Slice index 97
FLAIR MR image.
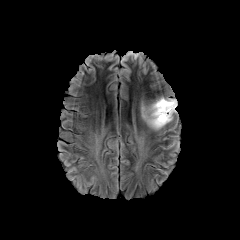
T1-weighted MR.
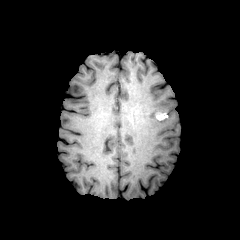
Post-contrast T1-weighted MR.
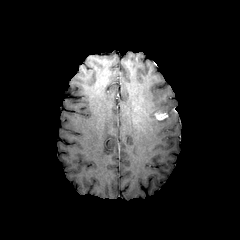
T2-weighted MR image.
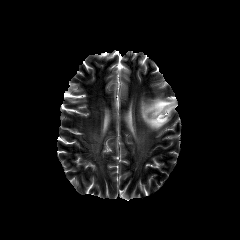
The edema is bounded by x1=140 y1=96 x2=177 y2=130. The enhancing tumor is bounded by x1=155 y1=112 x2=167 y2=119.